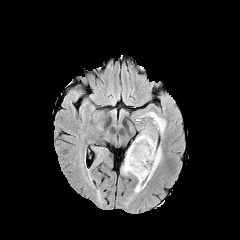
FLAIR MRI.
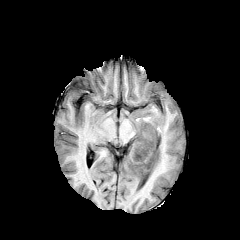
T1-weighted magnetic resonance.
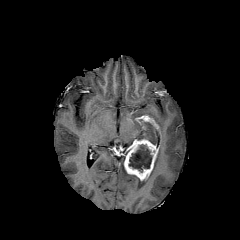
Post-contrast T1-weighted MR.
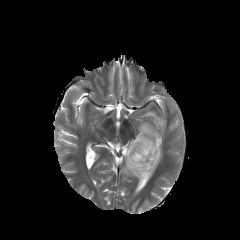
T2-weighted magnetic resonance.
Brain
2 non-enhancing tumor core regions are located at [137,137,156,145], [128,144,155,172]. 3 edema regions are located at [136,122,157,143], [134,145,161,193], [143,110,165,136]. 2 enhancing tumor regions appear at [138,116,158,128], [124,139,158,180].